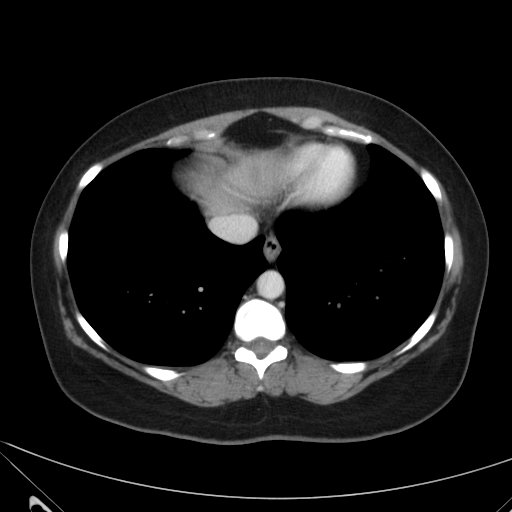
Abdomen. CT scan slice.
Annotated regions:
- liver: 205:154:292:215